512x512 px. CT slice. 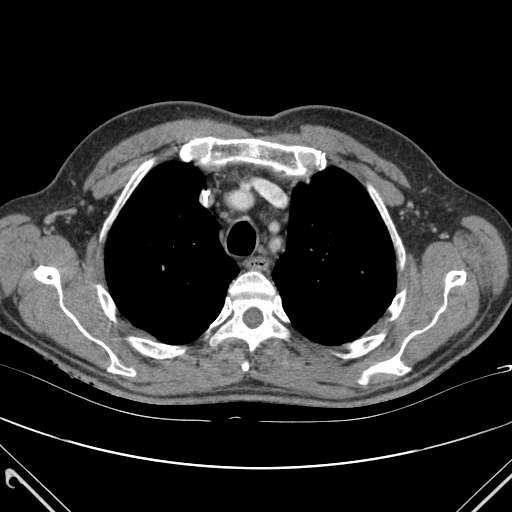 Lung = region(272, 167, 395, 344); region(105, 161, 239, 344).
Bone = region(369, 187, 404, 254); region(129, 337, 184, 358); region(389, 291, 405, 319); region(109, 160, 152, 220); region(180, 137, 325, 174); region(34, 266, 135, 375); region(359, 271, 465, 383); region(97, 285, 114, 320); region(344, 334, 384, 357); region(210, 272, 288, 350).